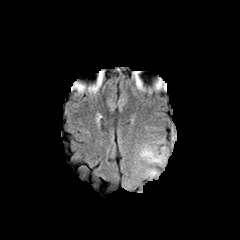
FLAIR MRI.
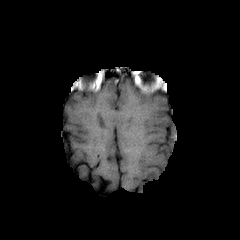
Same slice, T1-weighted magnetic resonance.
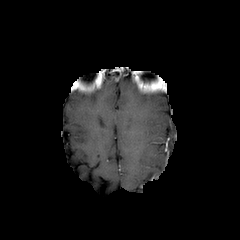
Same slice, post-contrast T1-weighted MR image.
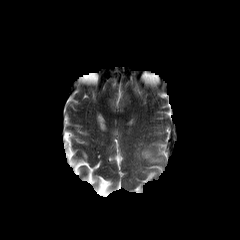
Same slice, T2-weighted MR image.
Edema = box=[138, 139, 168, 179].